CT. Slice 136/260. Image size 512x512.

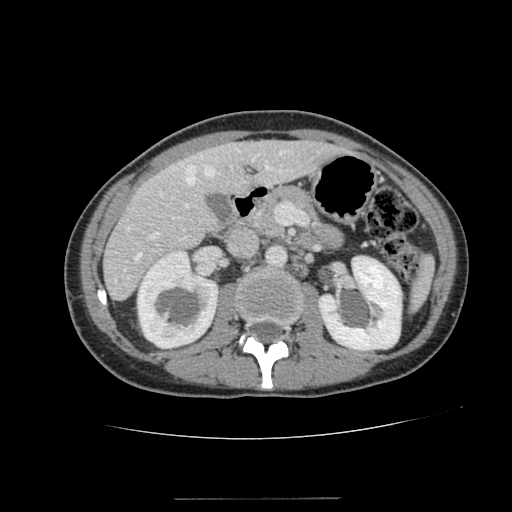
2 kidney regions are located at 319:256:401:350, 138:251:217:348. The liver lies within 103:139:347:300.